FLAIR magnetic resonance.
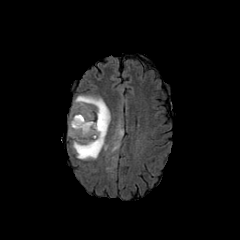
T1-weighted MR.
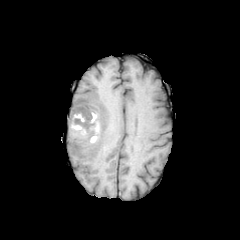
Post-contrast T1-weighted MR image.
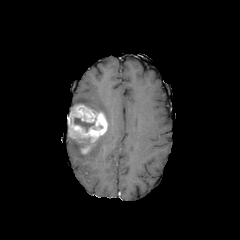
T2-weighted magnetic resonance.
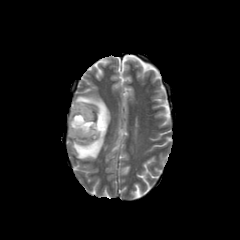
240x240
The enhancing tumor appears at 68 103 108 154. 2 edema regions appear at 74 95 110 123, 71 129 107 160. The non-enhancing tumor core is bounded by 74 105 97 130.